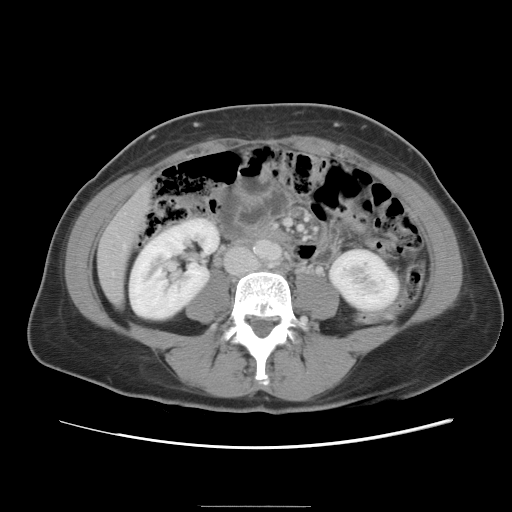
CT, Abdomen
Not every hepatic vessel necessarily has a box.
Hepatic vessel: x1=123, y1=243, x2=124, y2=246.